FLAIR MR image.
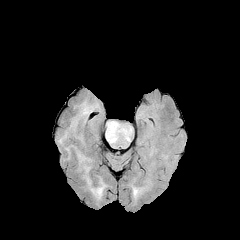
T1-weighted MR image.
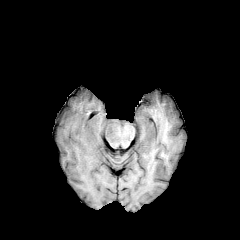
Post-contrast T1-weighted magnetic resonance.
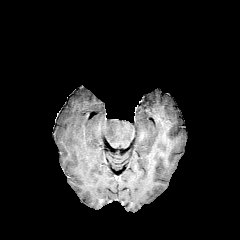
T2-weighted MR image.
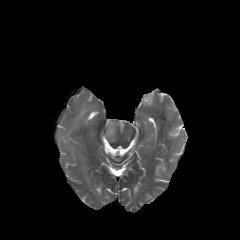
Brain
3 edema regions appear at x1=105 y1=122 x2=112 y2=137, x1=74 y1=103 x2=93 y2=123, x1=83 y1=166 x2=105 y2=198.